Head. 240x240.
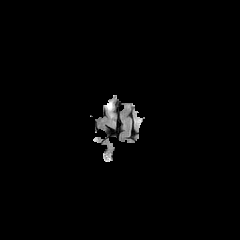
FLAIR MR.
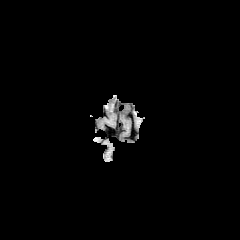
T1-weighted magnetic resonance of the same slice.
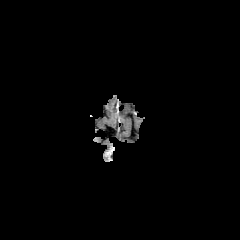
Post-contrast T1-weighted magnetic resonance.
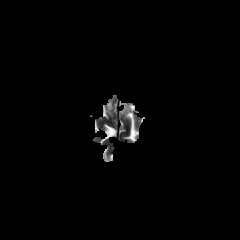
T2-weighted MR image of the same slice.
The edema is located at rect(104, 101, 113, 117).